Abdomen. CT. 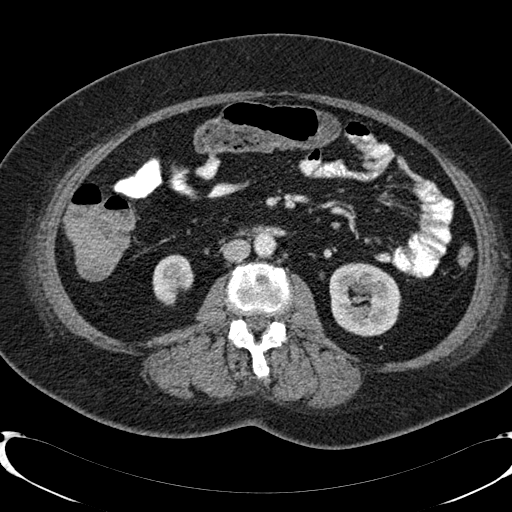
2 kidney regions are located at 153, 256, 192, 303; 330, 264, 399, 335.